Abdomen | CT image 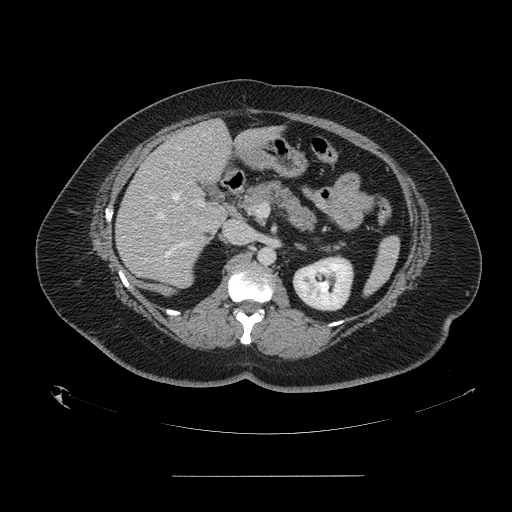 The spleen is at [x1=366, y1=237, x2=399, y2=293].